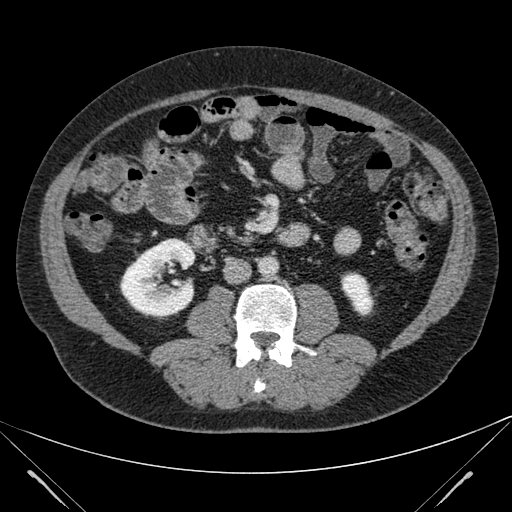

512x512, CT scan slice, Abdomen
Kidney at box(121, 239, 194, 315); box(342, 274, 372, 314).